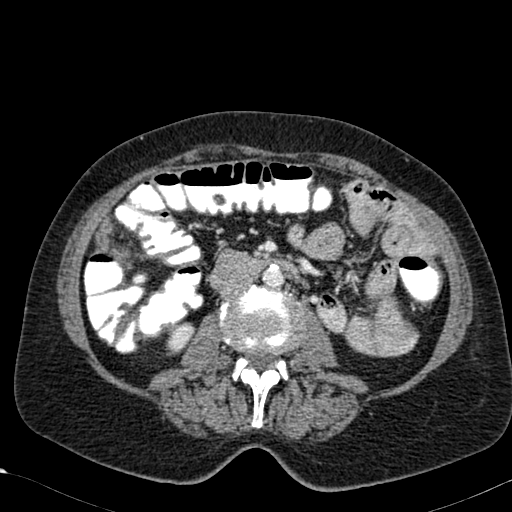 CT
{
  "kidney": [
    "x1=163 y1=317 x2=193 y2=351"
  ]
}